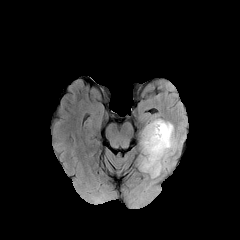
FLAIR MRI.
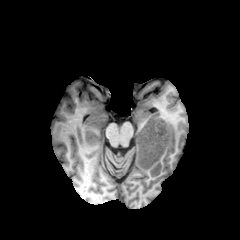
T1-weighted MR.
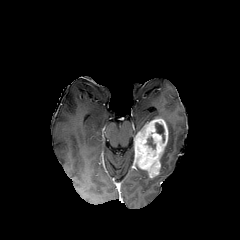
Post-contrast T1-weighted MRI of the same slice.
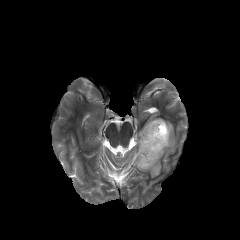
T2-weighted MR image.
Head. 240x240 px.
<segmentation>
  <non-enhancing_tumor_core>(147,137,155,148), (155,123,164,142)</non-enhancing_tumor_core>
  <edema>(160,121,177,162)</edema>
  <enhancing_tumor>(134,119,168,177)</enhancing_tumor>
</segmentation>